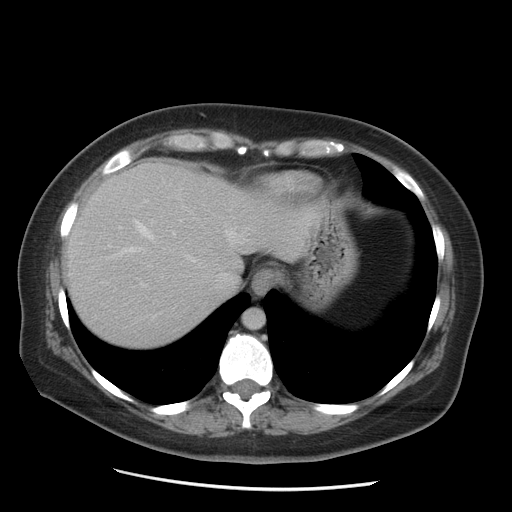

Abdomen. 512x512 px. CT image.
2 liver regions appear at 269:188:282:195, 66:162:319:345.